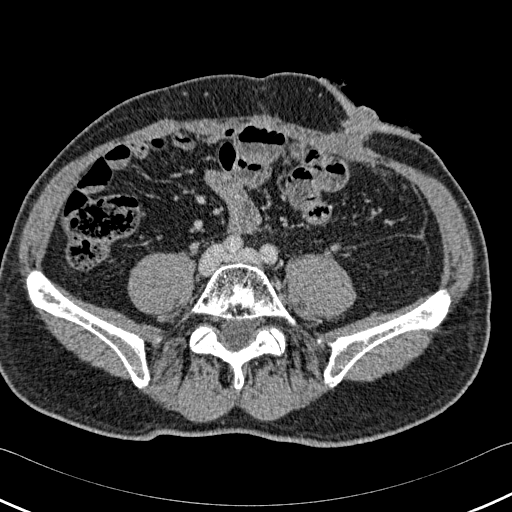
Computed tomography

Bone — 27, 271, 162, 387; 315, 290, 449, 386; 190, 326, 284, 389; 192, 263, 294, 324.